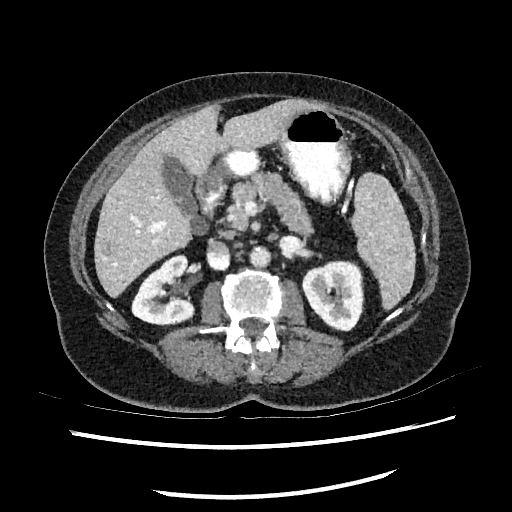 CT image
kidney:
  - <bbox>303, 262, 362, 329</bbox>
  - <bbox>132, 256, 192, 323</bbox>
liver:
  - <bbox>94, 99, 309, 297</bbox>
hepatic_lesion:
  - <bbox>101, 240, 115, 255</bbox>